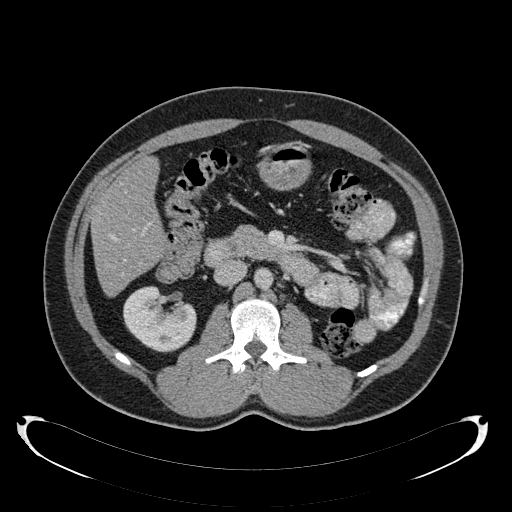 CT, 512x512 px
The liver is at box(90, 158, 164, 295). 2 kidney regions are bounded by box(123, 287, 195, 351); box(182, 351, 189, 358).